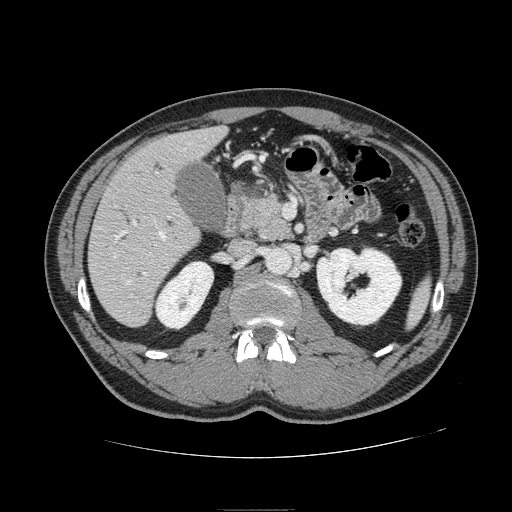 Computed tomography
<segmentation>
  <pancreatic_tumor>(left=250, top=204, right=281, bottom=235)</pancreatic_tumor>
  <pancreas>(left=241, top=195, right=292, bottom=240)</pancreas>
</segmentation>